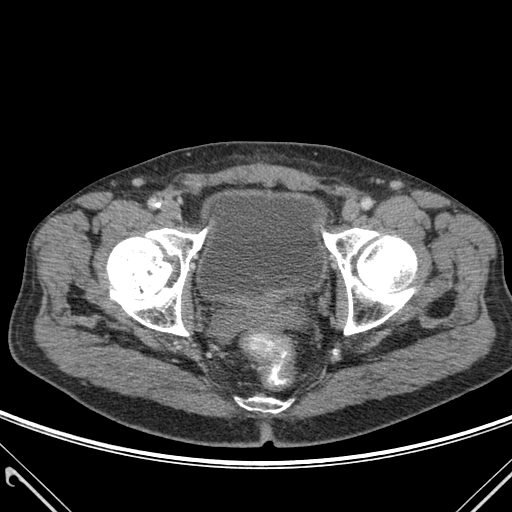 512x512 px. Computed tomography. Annotated regions:
* bone: (left=237, top=397, right=290, bottom=412), (left=107, top=228, right=206, bottom=335), (left=323, top=228, right=416, bottom=334)
* urinary bladder: (left=199, top=195, right=323, bottom=299)